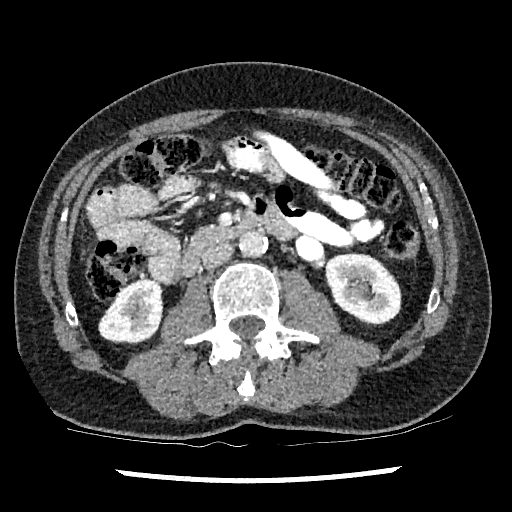
Abdomen. CT image.
* liver: bbox(80, 250, 85, 260)
* kidney: bbox(100, 280, 161, 341); bbox(326, 255, 399, 322)